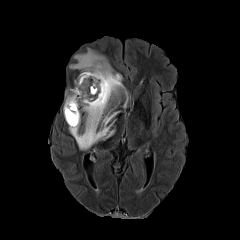
FLAIR MR image.
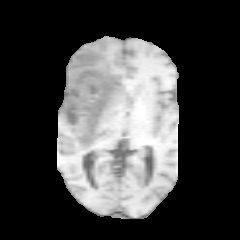
Same slice, T1-weighted MRI.
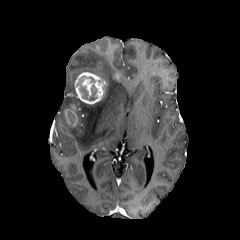
Post-contrast T1-weighted MR of the same slice.
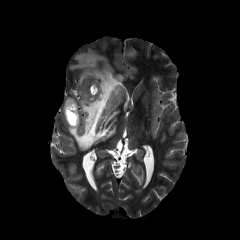
Same slice, T2-weighted MRI.
Segmented structures:
* enhancing tumor: region(75, 72, 103, 104); region(64, 103, 78, 126)
* non-enhancing tumor core: region(76, 76, 97, 101)
* edema: region(64, 88, 78, 109); region(69, 48, 127, 151)